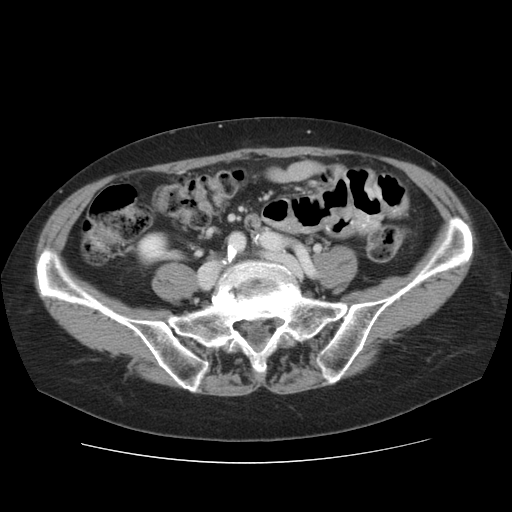

CT. Abdomen.

* kidney: (left=141, top=237, right=163, bottom=256)
* bone: (left=37, top=212, right=472, bottom=392)